CT scan slice. Slice index 47.

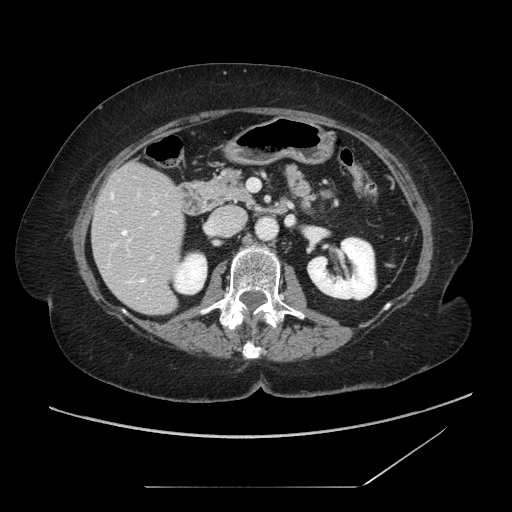 2 pancreas regions appear at rect(213, 168, 253, 204); rect(283, 164, 317, 212).